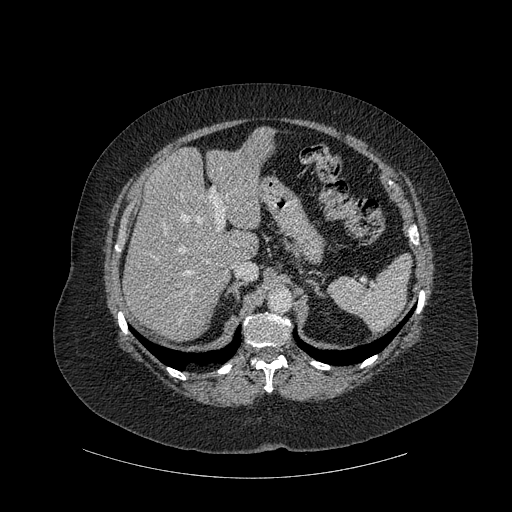 512x512. CT image.
<segmentation>
  <lung>(left=129, top=326, right=240, bottom=370), (left=293, top=309, right=413, bottom=364)</lung>
  <liver>(left=123, top=127, right=274, bottom=341)</liver>
  <bone>(left=311, top=361, right=329, bottom=369), (left=361, top=355, right=376, bottom=367), (left=218, top=364, right=231, bottom=373), (left=417, top=290, right=424, bottom=313), (left=244, top=313, right=290, bottom=347), (left=118, top=312, right=127, bottom=333), (left=167, top=367, right=185, bottom=379), (left=409, top=226, right=418, bottom=244), (left=252, top=355, right=287, bottom=391)</bone>
</segmentation>